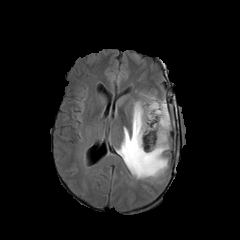
FLAIR magnetic resonance.
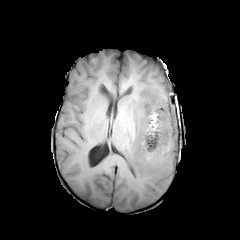
T1-weighted MR.
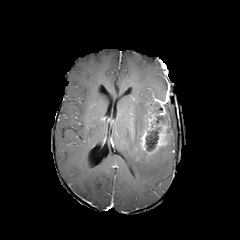
Post-contrast T1-weighted MR image.
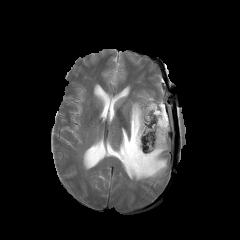
T2-weighted MR image of the same slice.
Brain
Edema: bounding box (x1=110, y1=70, x2=118, y2=80), (x1=114, y1=91, x2=173, y2=184).
Enhancing tumor: bounding box (x1=159, y1=101, x2=165, y2=115), (x1=156, y1=125, x2=166, y2=147).
Non-enhancing tumor core: bounding box (x1=126, y1=126, x2=137, y2=154), (x1=138, y1=103, x2=167, y2=149), (x1=153, y1=97, x2=162, y2=112).